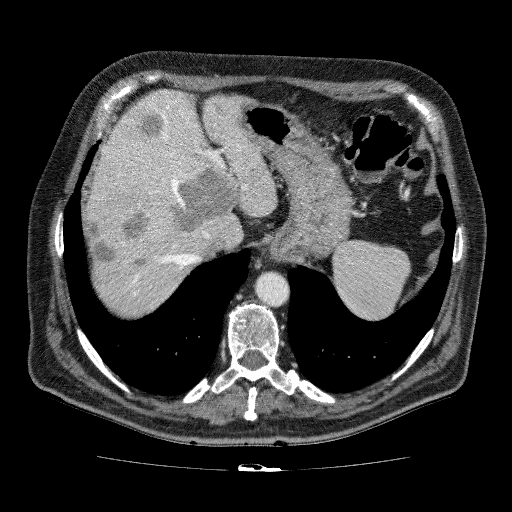
512x512; CT
Segmented structures:
* focal liver lesion: x1=119 y1=210 x2=151 y2=242, x1=180 y1=92 x2=196 y2=110, x1=210 y1=98 x2=229 y2=116, x1=84 y1=213 x2=117 y2=283, x1=167 y1=165 x2=239 y2=234, x1=130 y1=255 x2=148 y2=269, x1=133 y1=109 x2=163 y2=140
* liver: x1=83 y1=89 x2=277 y2=318